Image size 512x512 | Field of view 434 mm wide, 1.00 mm slice spacing | Computed tomography | Chest | Slice index 588
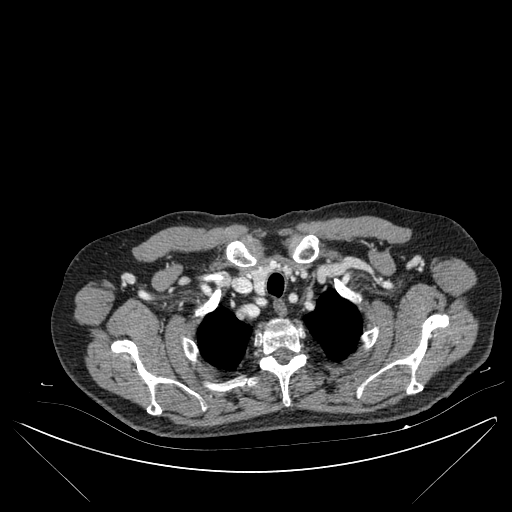
Bone: bounding box box(362, 327, 378, 347); box(367, 314, 448, 393); box(255, 319, 306, 405); box(183, 338, 197, 360); box(293, 235, 318, 262); box(357, 386, 363, 397); box(227, 241, 256, 266); box(205, 274, 223, 285); box(334, 278, 355, 301); box(206, 378, 255, 391); box(198, 287, 220, 315); box(111, 340, 195, 414).
Lung: bounding box box(304, 290, 361, 361); box(267, 278, 283, 296); box(197, 307, 251, 370).